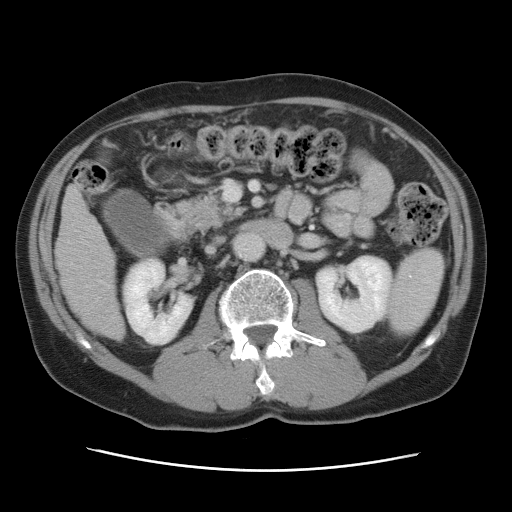
CT

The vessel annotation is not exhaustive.
{
  "hepatic_vessel": [
    "left=99, top=281, right=109, bottom=287",
    "left=96, top=298, right=98, bottom=300",
    "left=71, top=263, right=72, bottom=265",
    "left=86, top=286, right=88, bottom=287"
  ]
}